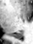
Hippocampus | MRI | Image size 33x44

posterior_hippocampus:
  - [10,31,22,38]